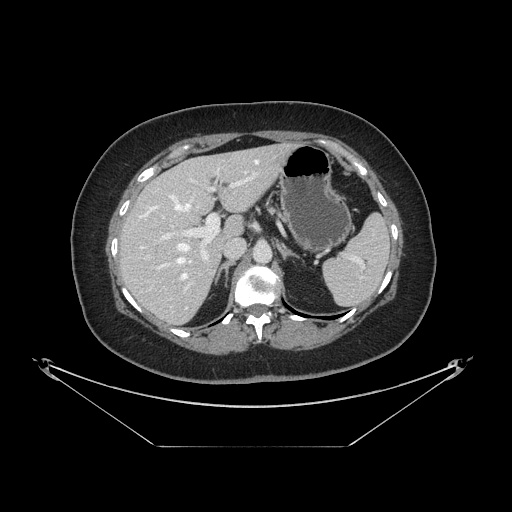 Computed tomography
The pancreas is located at region(269, 207, 283, 218).